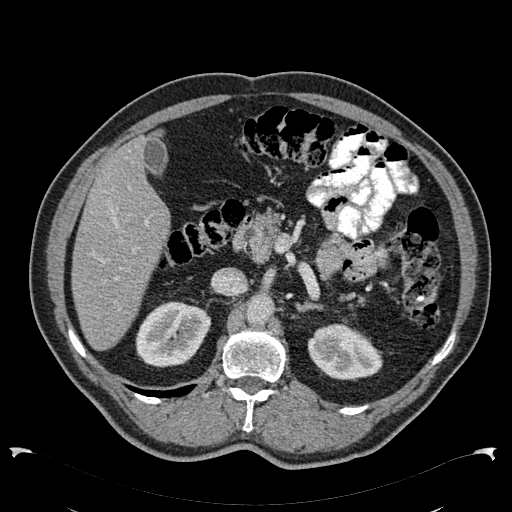
CT slice, 512x512 px

The liver appears at [x1=72, y1=129, x2=169, y2=350]. 2 kidney regions are located at [x1=136, y1=302, x2=210, y2=366], [x1=308, y1=324, x2=381, y2=379].